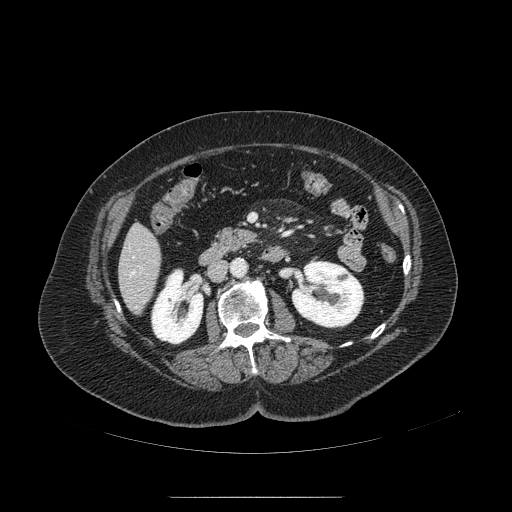 512x512 | CT image
Pancreas — region(213, 224, 256, 253).